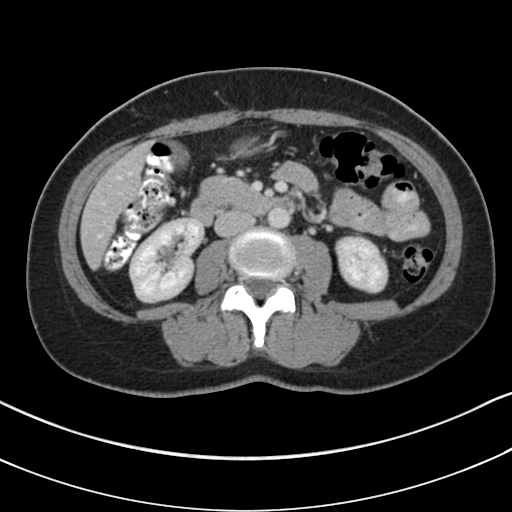 CT scan slice
The pancreas appears at <box>199,176,259,208</box>.